Liver | CT | Slice 92 of 161 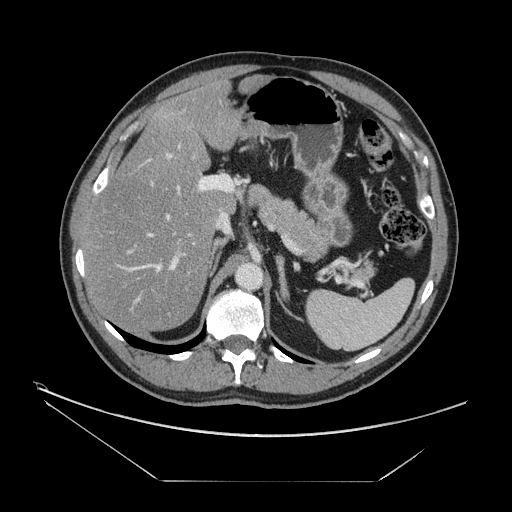 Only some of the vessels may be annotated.
<segmentation>
  <hepatic_vessel>{"x1": 167, "y1": 154, "x2": 171, "y2": 157}, {"x1": 177, "y1": 187, "x2": 179, "y2": 190}, {"x1": 156, "y1": 265, "x2": 160, "y2": 269}, {"x1": 220, "y1": 213, "x2": 226, "y2": 216}, {"x1": 169, "y1": 259, "x2": 176, "y2": 269}</hepatic_vessel>
</segmentation>